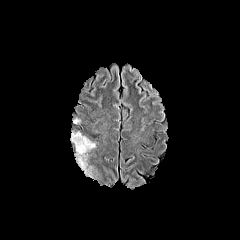
FLAIR MRI.
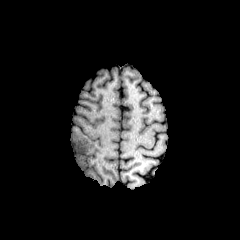
Same slice, T1-weighted MRI.
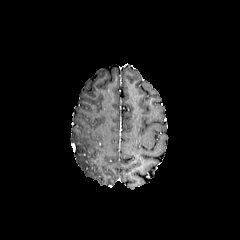
Post-contrast T1-weighted MRI of the same slice.
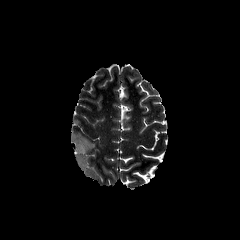
T2-weighted MRI of the same slice.
Image size 240x240
The edema lies within box(70, 132, 95, 170).